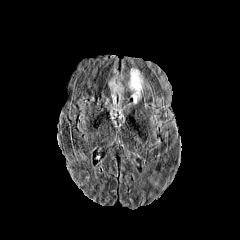
FLAIR MR image.
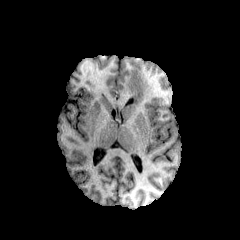
T1-weighted magnetic resonance of the same slice.
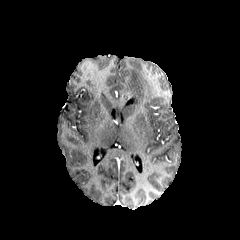
Post-contrast T1-weighted magnetic resonance.
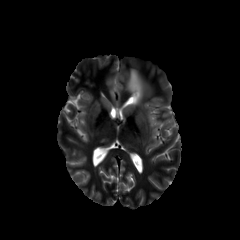
T2-weighted MR of the same slice.
240x240 px
{"edema": ["130 70 142 104"]}